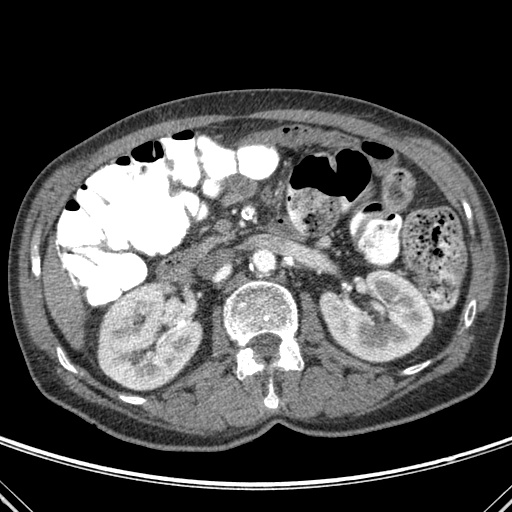

Liver. 512x512. CT slice.
<segmentation>
  <bone>120 395 145 404, 342 283 349 291, 32 246 39 275, 241 207 254 219, 264 377 278 408, 403 361 429 374, 464 300 475 326, 57 347 76 372, 224 280 303 379</bone>
  <liver>44 236 84 343</liver>
  <kidney>321 271 432 361, 373 303 383 313, 99 284 201 389</kidney>
</segmentation>